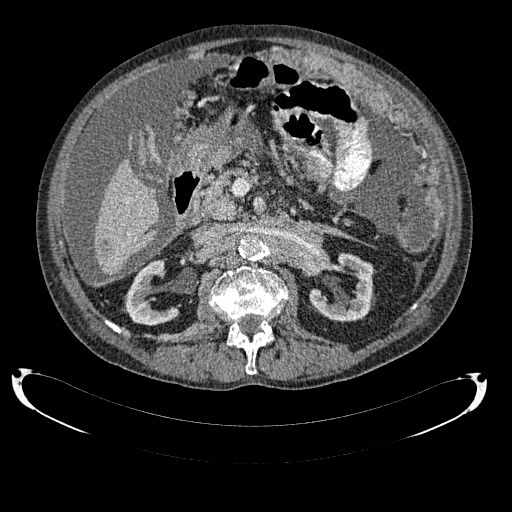

Computed tomography
liver lesion: [x1=100, y1=241, x2=111, y2=253] | liver: [x1=94, y1=158, x2=157, y2=274] | kidney: [x1=306, y1=251, x2=372, y2=320], [x1=126, y1=260, x2=178, y2=324]